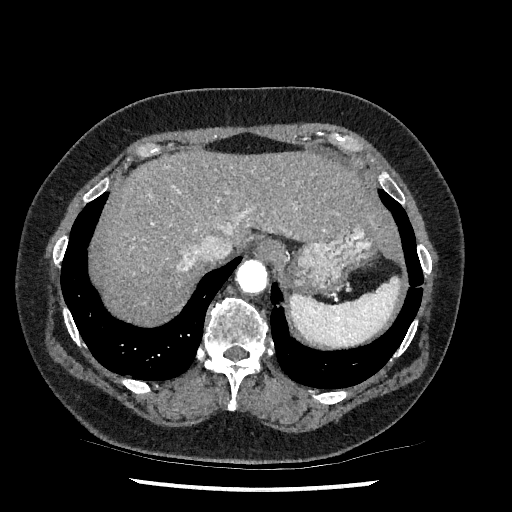

CT. Liver: <bbox>96, 151, 400, 323</bbox>.